Computed tomography, Abdomen
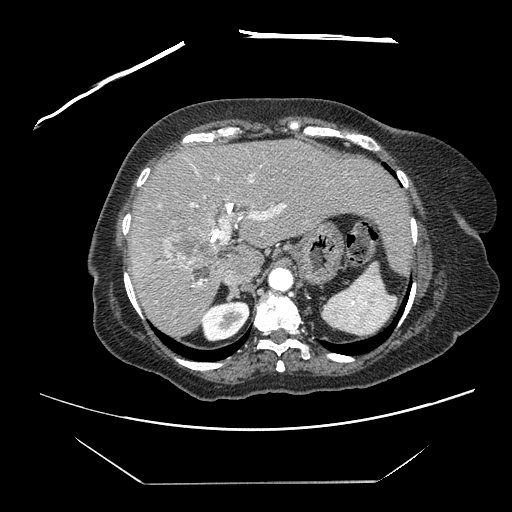 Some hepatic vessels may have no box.
The liver tumor is at (165, 221, 222, 263). 8 hepatic vessel regions are located at (248, 179, 251, 181), (219, 212, 232, 243), (190, 203, 197, 206), (159, 205, 160, 206), (198, 280, 201, 285), (237, 217, 241, 219), (214, 177, 219, 180), (248, 203, 285, 220).